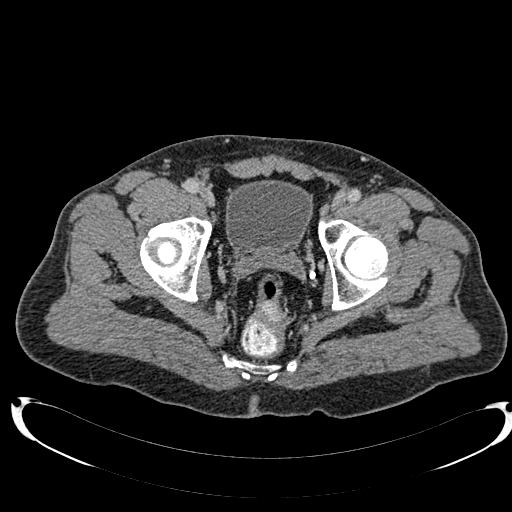

CT image.

urinary bladder: bbox(225, 180, 313, 263)